Slice 387/624. CT slice.
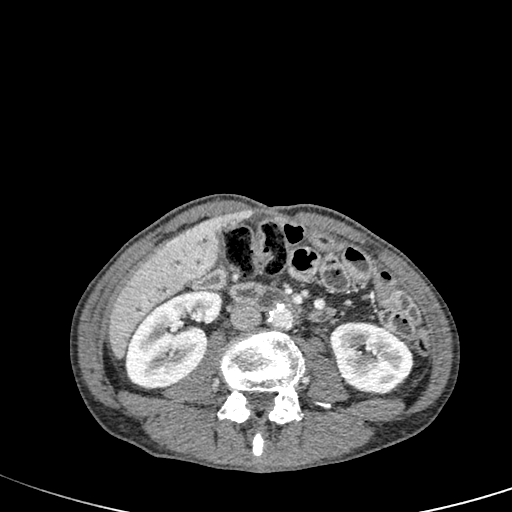
kidney: left=331, top=323, right=412, bottom=392; left=126, top=291, right=221, bottom=387 | liver lesion: left=221, top=210, right=250, bottom=227 | liver: left=108, top=217, right=222, bottom=359